CT image. Image size 512x512. Image width 432 mm.
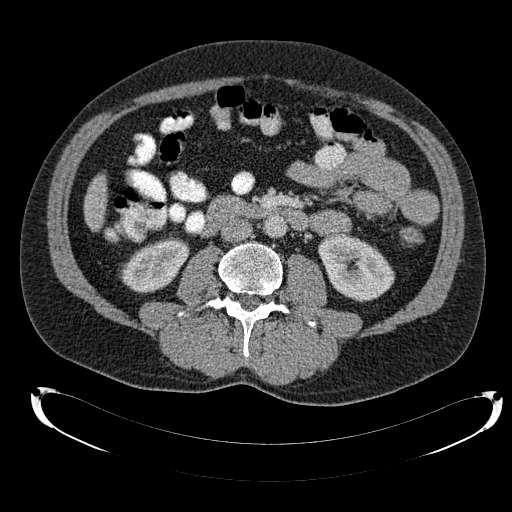
- liver: 85,174,106,230
- kidney: 319,234,393,300; 122,240,187,291